FLAIR MRI.
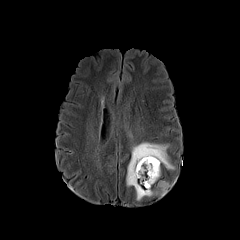
T1-weighted MR image.
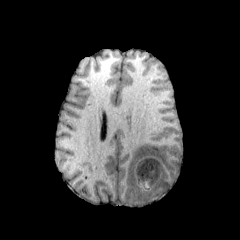
Post-contrast T1-weighted MRI.
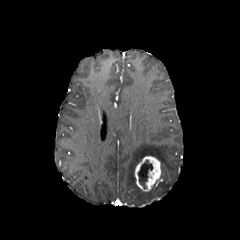
T2-weighted MRI.
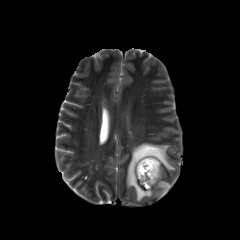
Edema: 126, 142, 174, 200; 158, 181, 170, 195.
Non-enhancing tumor core: 138, 160, 152, 184.
Enhancing tumor: 133, 155, 161, 191.